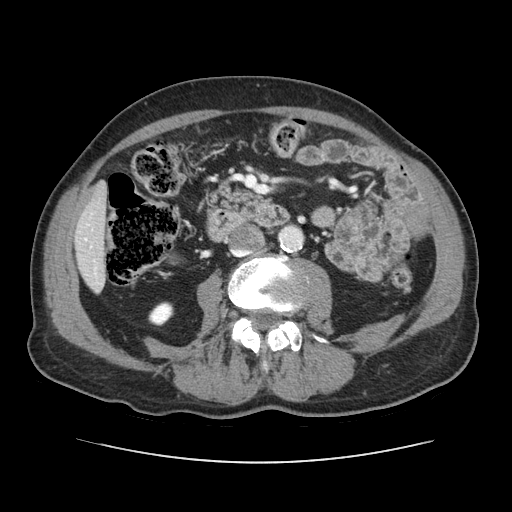

Computed tomography. 512x512 px.
pancreas:
  - l=241, t=200, r=261, b=216